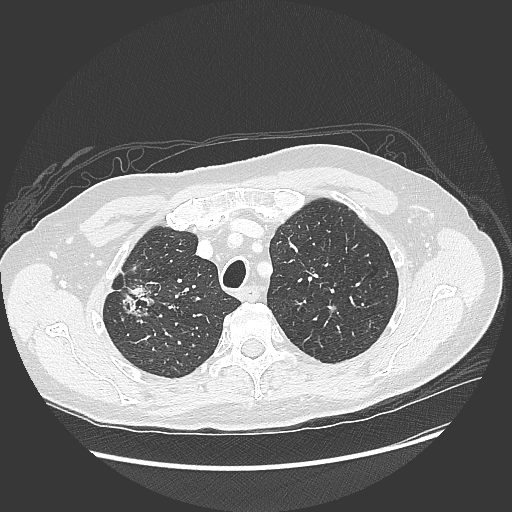 512x512. Computed tomography. Chest.

Annotated regions:
• lung tumor: l=121, t=280, r=155, b=323